Slice 83/155.
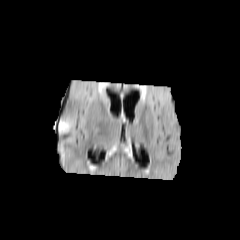
FLAIR MR.
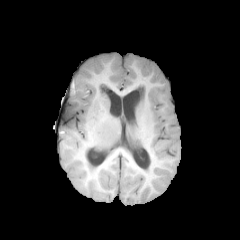
T1-weighted MR image.
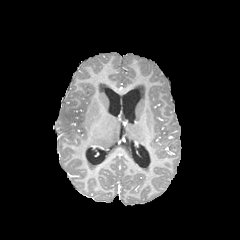
Same slice, post-contrast T1-weighted MR.
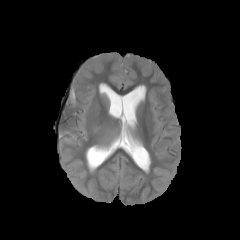
T2-weighted magnetic resonance.
Findings:
- edema: 94:128:112:136